FLAIR MR.
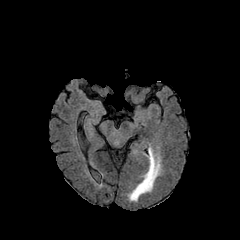
T1-weighted MR.
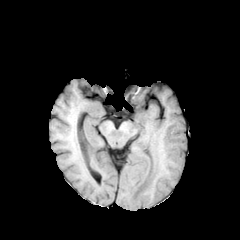
Post-contrast T1-weighted MR.
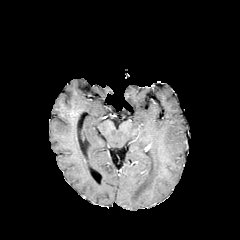
T2-weighted magnetic resonance.
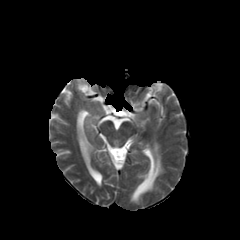
Brain
The edema is bounded by left=130, top=148, right=161, bottom=202.